512x512 px | CT image

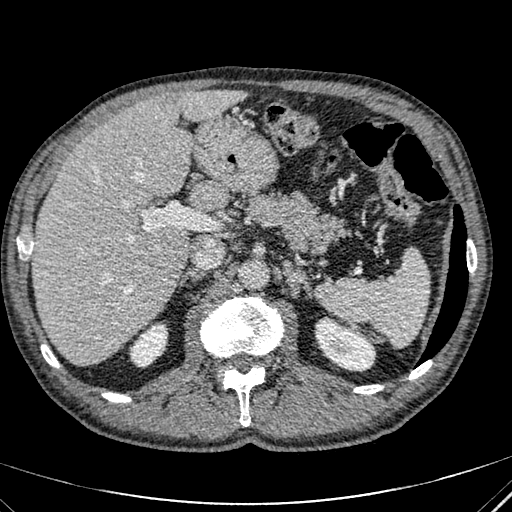 The hepatic lesion is located at [157,94,179,104]. 2 liver regions are bounded by [189,181,227,209], [32,91,247,364]. 2 kidney regions appear at [131,325,165,365], [317,320,374,369].